Liver, CT image, Slice 452 of 816

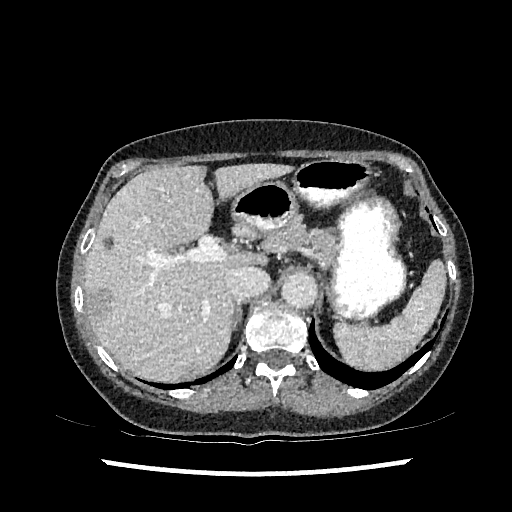

* focal liver lesion: [102,236,114,247], [87,288,112,324]
* liver: [86,166,266,378], [215,164,292,200]